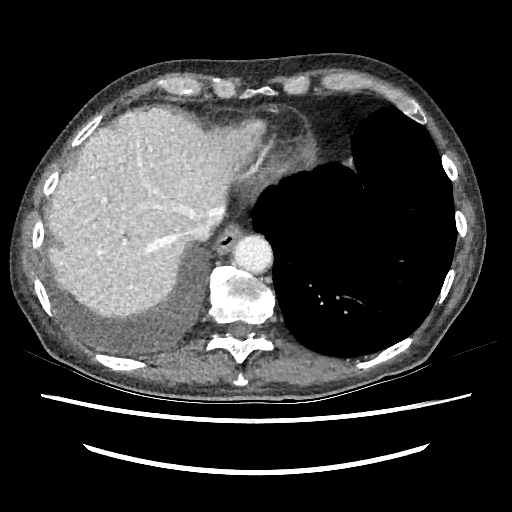

CT scan slice

Liver: bounding box 47,110,255,314.